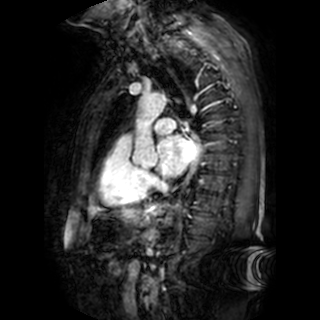

Magnetic resonance. Heart.

Left atrium at <bbox>157, 135, 199, 176</bbox>.